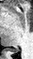
MR, Medial temporal lobe
Segmented structures:
• posterior hippocampus: bbox(8, 48, 18, 52)